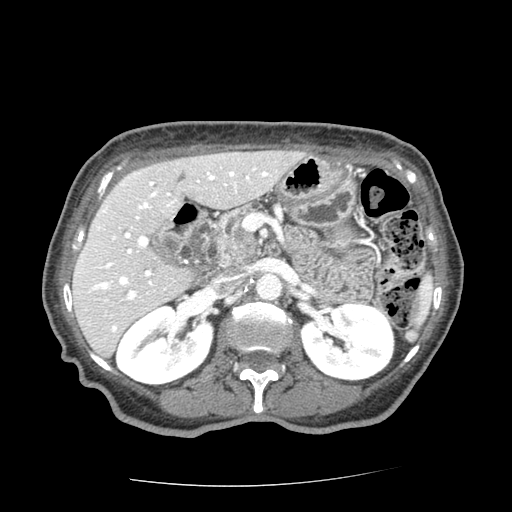 CT. 512x512 px.

- pancreatic tumor: x1=221, y1=222, x2=254, y2=265
- pancreas: x1=210, y1=203, x2=262, y2=269